FLAIR MRI.
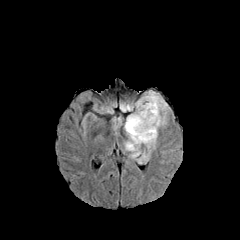
T1-weighted magnetic resonance.
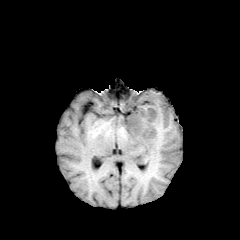
Post-contrast T1-weighted MR.
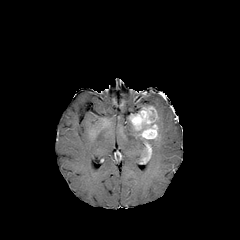
T2-weighted MR.
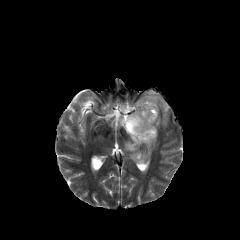
Brain.
<segmentation>
  <enhancing_tumor>bbox(140, 143, 151, 164); bbox(129, 107, 157, 138)</enhancing_tumor>
  <edema>bbox(120, 90, 171, 163); bbox(112, 116, 123, 135)</edema>
  <non-enhancing_tumor_core>bbox(125, 117, 147, 138); bbox(149, 110, 157, 126)</non-enhancing_tumor_core>
</segmentation>